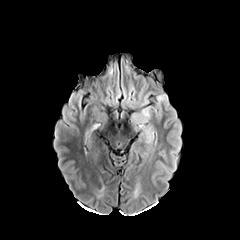
FLAIR magnetic resonance.
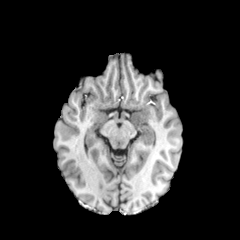
T1-weighted MRI.
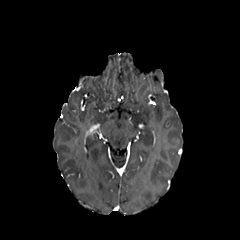
Post-contrast T1-weighted MR.
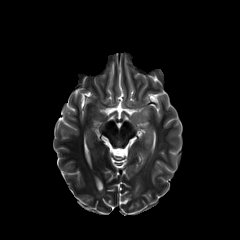
T2-weighted magnetic resonance of the same slice.
Head
Edema: bounding box bbox(121, 76, 157, 150).